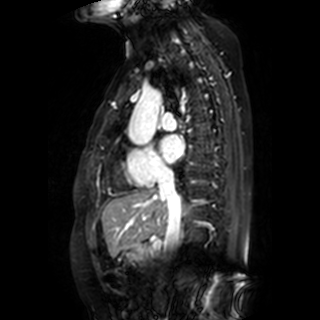 MR image. 320x320 px.
Segmented structures:
* left atrium: [159,135,182,162]